CT image. Slice 65/605.
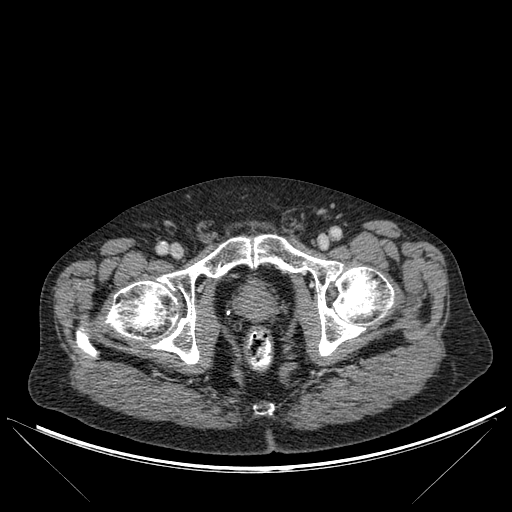 bone: [105,235,393,364], [254,404,273,414], [77,328,96,356]